FLAIR magnetic resonance.
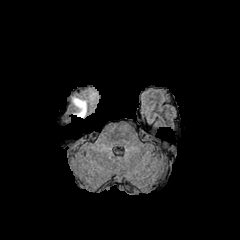
T1-weighted magnetic resonance.
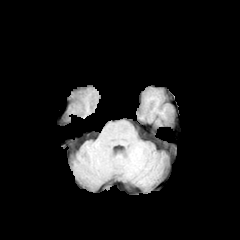
Post-contrast T1-weighted magnetic resonance.
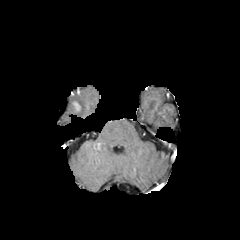
T2-weighted MR image.
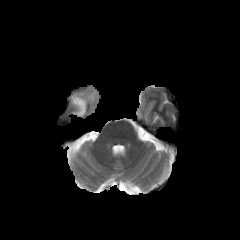
Brain
enhancing tumor: <box>73,101,80,111</box> | edema: <box>71,91,96,117</box>